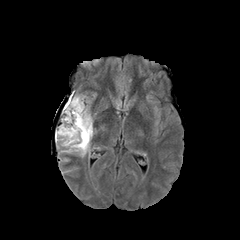
FLAIR MR image.
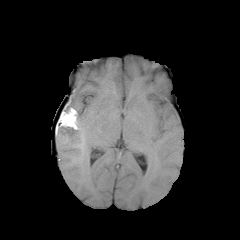
T1-weighted MR image of the same slice.
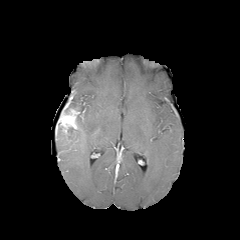
Post-contrast T1-weighted magnetic resonance of the same slice.
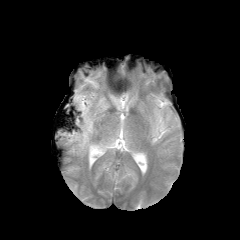
T2-weighted MR image.
Brain.
The enhancing tumor is located at bbox=[62, 108, 76, 128]. The edema is bounded by bbox=[55, 92, 99, 157]. The non-enhancing tumor core is bounded by bbox=[57, 106, 78, 141].